CT; Abdomen
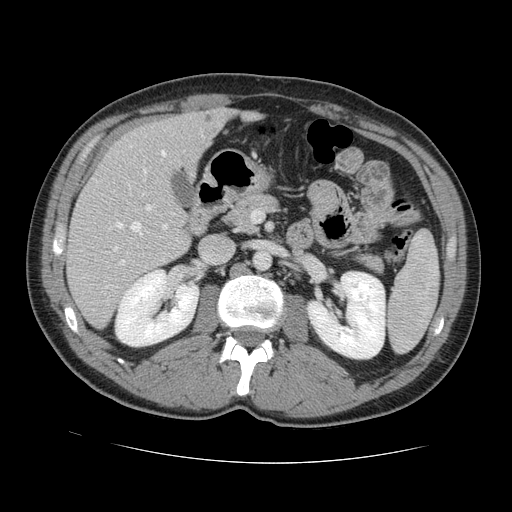 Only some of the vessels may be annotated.
Hepatic vessel: bounding box l=114, t=247, r=117, b=250; l=115, t=222, r=122, b=227; l=146, t=205, r=151, b=210; l=142, t=193, r=144, b=195; l=104, t=285, r=109, b=288; l=82, t=275, r=87, b=277; l=142, t=169, r=145, b=180; l=161, t=151, r=164, b=155; l=162, t=225, r=166, b=228; l=131, t=222, r=140, b=234; l=129, t=145, r=131, b=146; l=171, t=213, r=174, b=214; l=120, t=260, r=124, b=264.